512x512 px | CT image
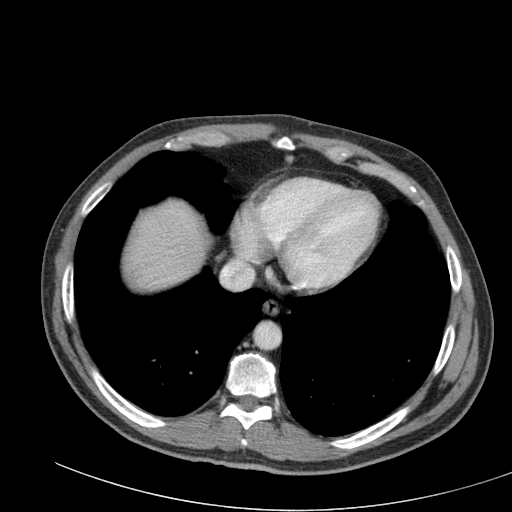

The liver is located at 125 201 203 289.